Image width 240 mm
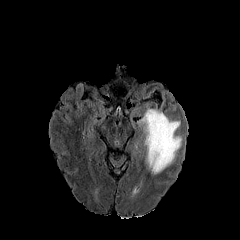
FLAIR MRI.
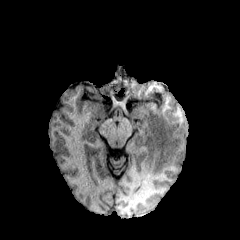
T1-weighted magnetic resonance.
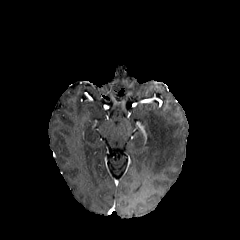
Post-contrast T1-weighted magnetic resonance.
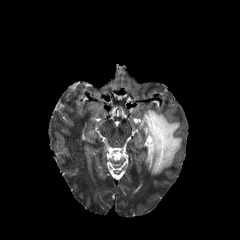
T2-weighted MR.
Edema — (140, 108, 181, 175).